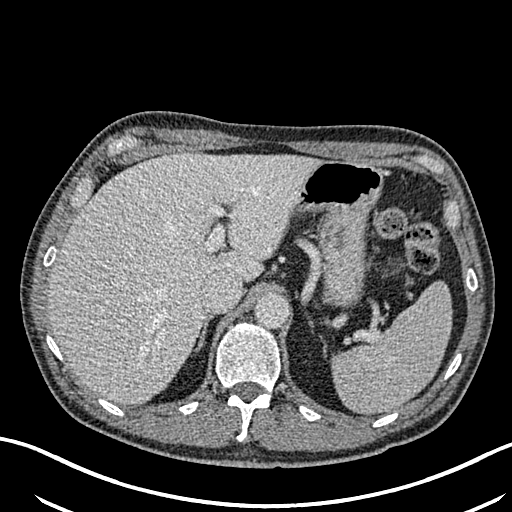 Abdomen, Computed tomography

liver: x1=49 y1=154 x2=322 y2=405